Slice 43/155.
FLAIR MR.
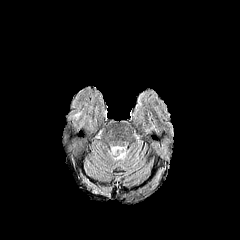
T1-weighted MRI.
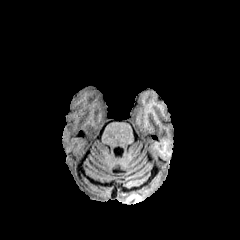
Post-contrast T1-weighted MR image.
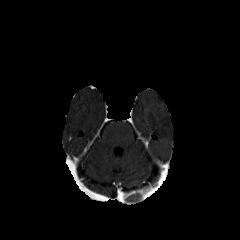
T2-weighted MRI.
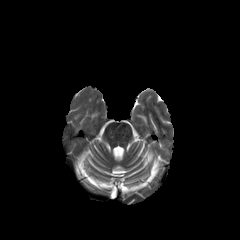
Edema: (left=73, top=111, right=82, bottom=120).